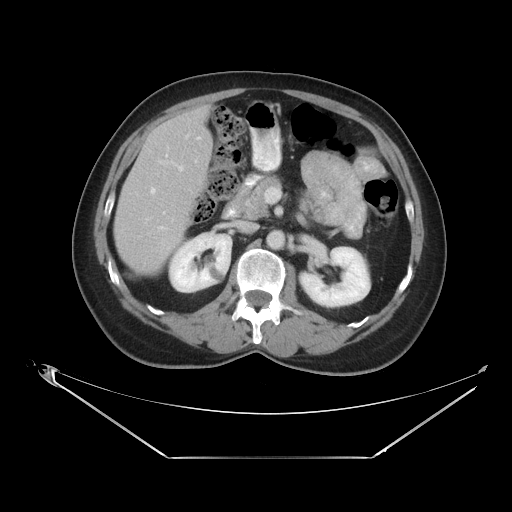 CT, Liver
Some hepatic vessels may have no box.
Findings:
• hepatic vessel: {"x1": 195, "y1": 160, "x2": 196, "y2": 162}, {"x1": 170, "y1": 161, "x2": 183, "y2": 171}
• liver tumor: {"x1": 135, "y1": 249, "x2": 160, "y2": 269}